Slice index 107, Head
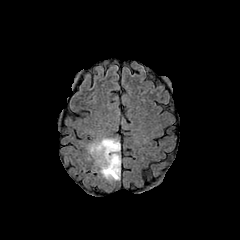
FLAIR MR.
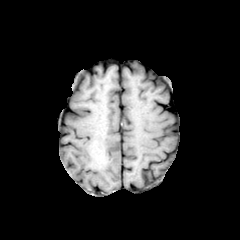
Same slice, T1-weighted MR image.
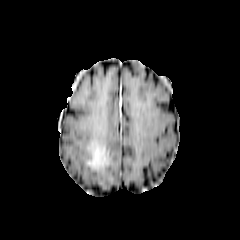
Post-contrast T1-weighted MRI.
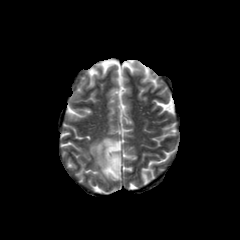
T2-weighted MR of the same slice.
Findings:
- edema: [x1=87, y1=135, x2=121, y2=183]
- non-enhancing tumor core: [x1=91, y1=144, x2=117, y2=168]
- enhancing tumor: [x1=92, y1=146, x2=106, y2=167]